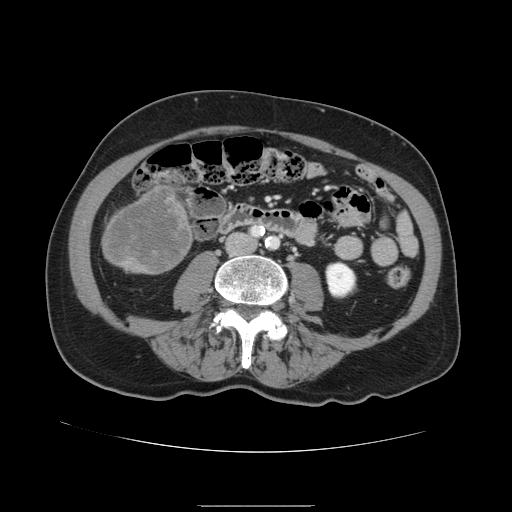
Computed tomography | Liver

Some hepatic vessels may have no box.
The liver tumor is located at <bbox>107, 187, 189, 270</bbox>.